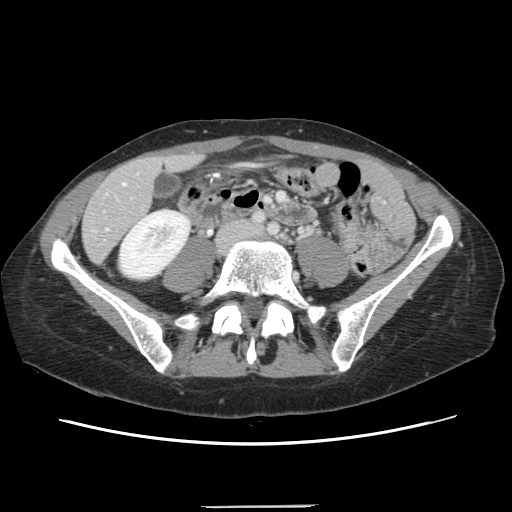 CT slice. 512x512 px.
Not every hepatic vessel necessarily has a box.
Hepatic vessel = x1=106, y1=228, x2=107, y2=230; x1=122, y1=183, x2=125, y2=185.